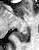
MR image
Posterior hippocampus: box=[14, 28, 28, 42].